CT. 512x512 px. Field of view 496x496 mm.

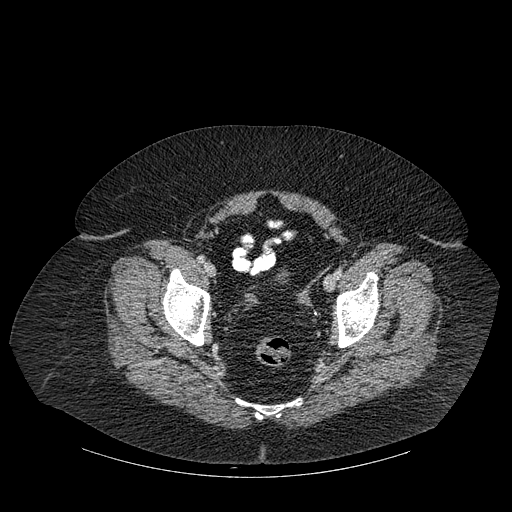

Annotated regions:
- bone: (163, 269, 209, 345), (335, 272, 378, 347), (236, 398, 301, 419)